Slice 528 of 552 | Brain | Field of view 700 mm wide, 3.27 mm slice spacing | CT scan slice 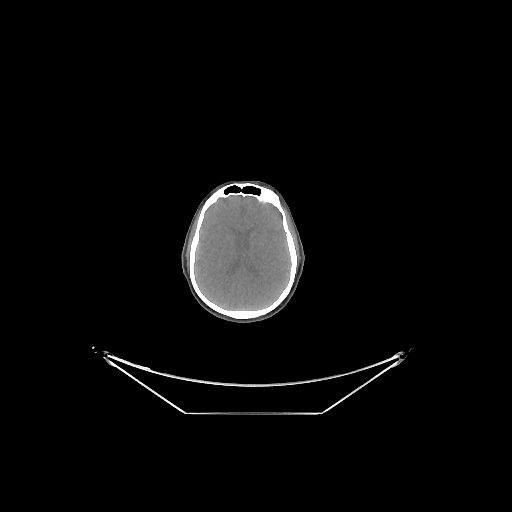
Brain at <box>194,195,291,310</box>.